FLAIR MR.
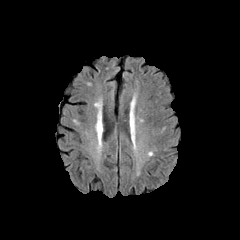
T1-weighted MR image.
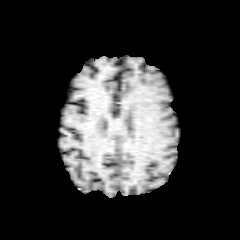
Post-contrast T1-weighted MR image.
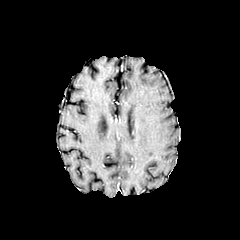
T2-weighted magnetic resonance.
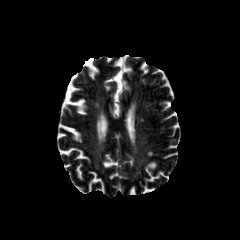
240x240
{
  "edema": [
    "box=[130, 102, 134, 131]"
  ]
}